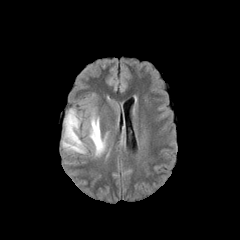
FLAIR magnetic resonance.
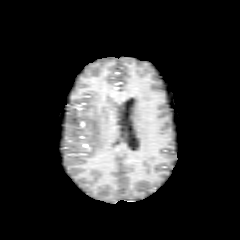
T1-weighted MR image.
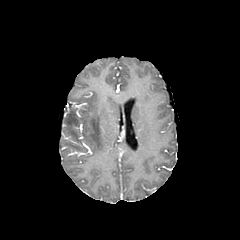
Same slice, post-contrast T1-weighted magnetic resonance.
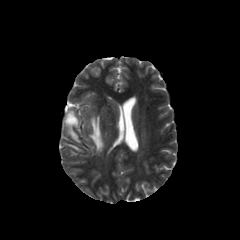
T2-weighted MRI.
240x240 px
2 edema regions appear at box=[63, 110, 83, 152]; box=[89, 117, 104, 154].